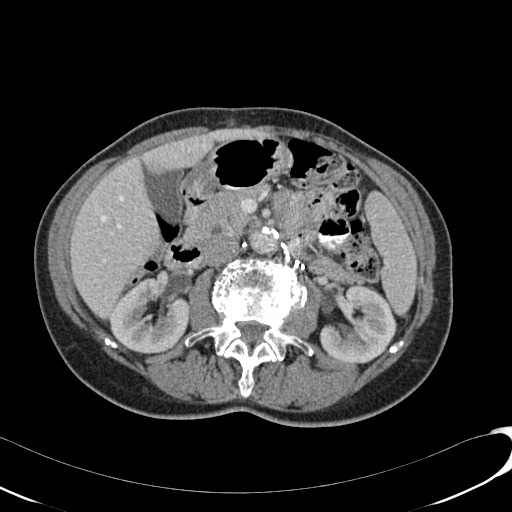 CT

2 kidney regions are bounded by (x1=109, y1=279, x2=188, y2=352), (x1=321, y1=286, x2=395, y2=363). The liver is bounded by (x1=71, y1=129, x2=271, y2=317). The liver lesion appears at (x1=147, y1=157, x2=164, y2=172).